CT slice. Liver.
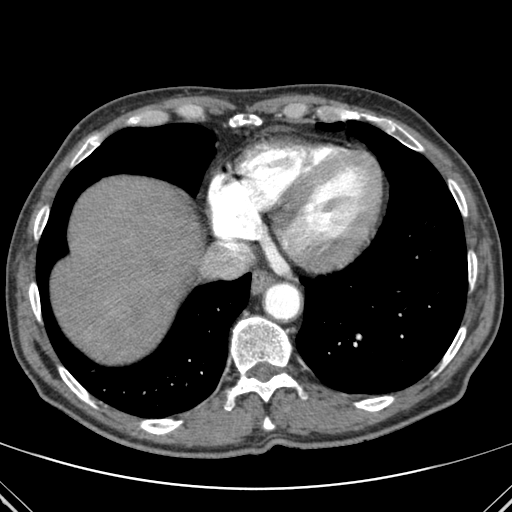 * liver: l=51, t=176, r=206, b=364
* lung: l=36, t=123, r=250, b=417; l=316, t=122, r=344, b=131; l=296, t=120, r=467, b=393
* bone: l=140, t=419, r=182, b=434; l=263, t=417, r=274, b=429; l=34, t=206, r=48, b=238; l=225, t=316, r=306, b=410; l=379, t=119, r=423, b=150; l=354, t=396, r=393, b=411; l=71, t=136, r=99, b=163; l=29, t=283, r=40, b=320; l=340, t=111, r=359, b=118; l=229, t=114, r=261, b=126; l=468, t=253, r=477, b=286; l=441, t=327, r=465, b=367; l=449, t=179, r=467, b=216; l=59, t=367, r=95, b=407